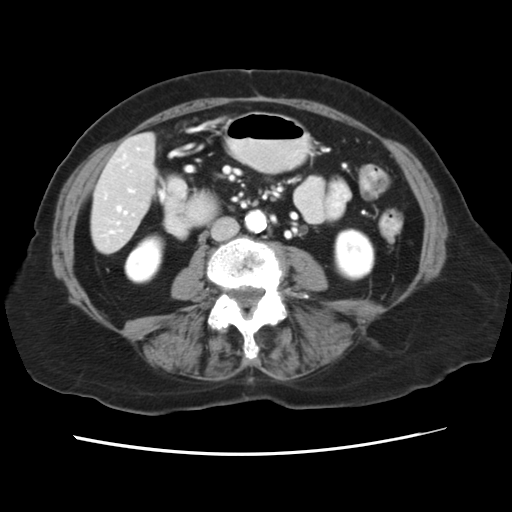 CT slice
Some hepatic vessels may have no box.
8 hepatic vessel regions appear at x1=118, y1=230, x2=121, y2=231; x1=105, y1=230, x2=114, y2=236; x1=117, y1=155, x2=126, y2=168; x1=117, y1=207, x2=127, y2=214; x1=105, y1=194, x2=106, y2=198; x1=137, y1=148, x2=141, y2=150; x1=128, y1=189, x2=134, y2=192; x1=117, y1=222, x2=119, y2=224.